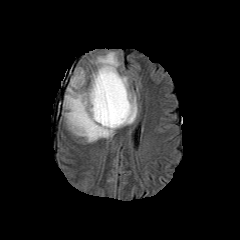
FLAIR MR.
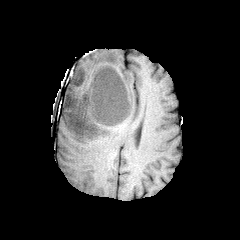
Same slice, T1-weighted MR.
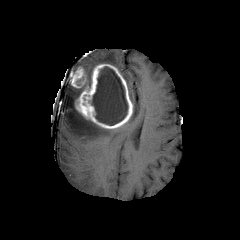
Post-contrast T1-weighted MR.
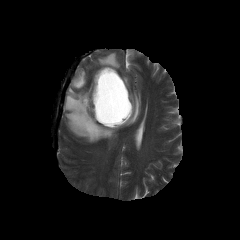
T2-weighted MR of the same slice.
Head; 240x240
Findings:
• edema: {"x1": 119, "y1": 75, "x2": 138, "y2": 127}, {"x1": 90, "y1": 51, "x2": 122, "y2": 68}, {"x1": 62, "y1": 83, "x2": 118, "y2": 142}
• non-enhancing tumor core: {"x1": 92, "y1": 67, "x2": 128, "y2": 125}
• enhancing tumor: {"x1": 70, "y1": 64, "x2": 133, "y2": 128}